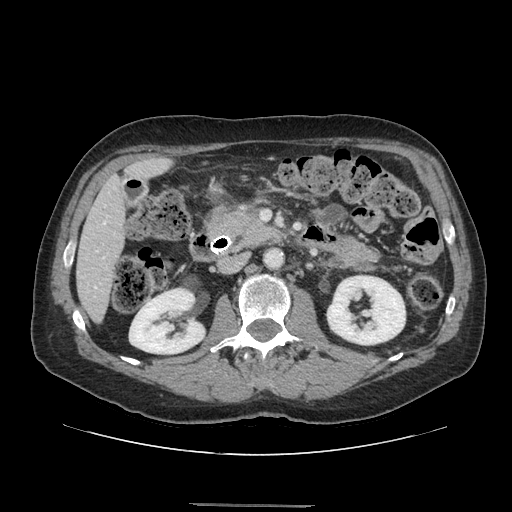

CT image

Pancreas: bounding box 209:212:277:253.